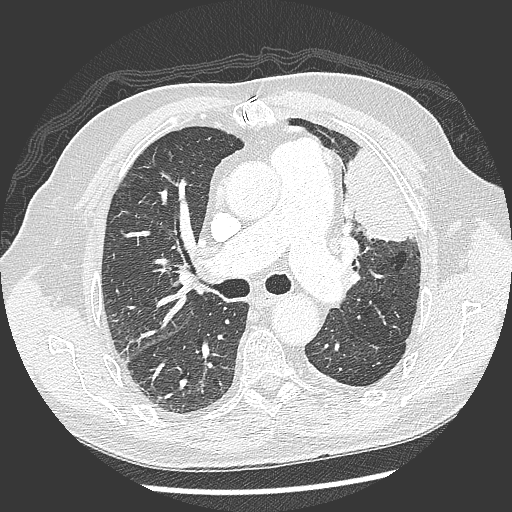 512x512; Computed tomography; Lung
lung tumor: 343:148:414:243